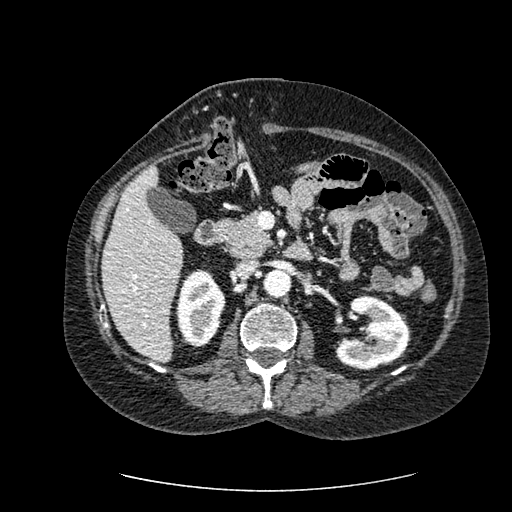 CT | Abdomen | Image size 512x512

2 kidney regions are bounded by region(336, 296, 408, 368); region(177, 270, 224, 345). The liver is bounded by region(101, 166, 182, 361).